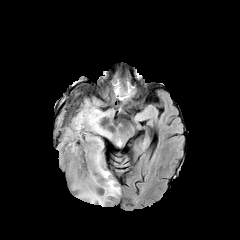
FLAIR MR.
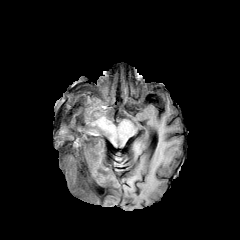
T1-weighted MRI of the same slice.
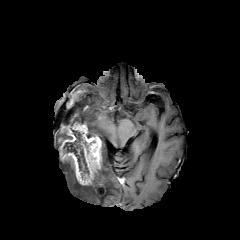
Post-contrast T1-weighted MR image.
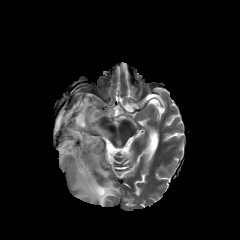
T2-weighted magnetic resonance of the same slice.
Brain
The enhancing tumor lies within left=60, top=122, right=101, bottom=185. 2 edema regions appear at left=70, top=99, right=114, bottom=138; left=67, top=159, right=120, bottom=205. 2 non-enhancing tumor core regions are located at left=62, top=130, right=89, bottom=174; left=61, top=155, right=75, bottom=172.